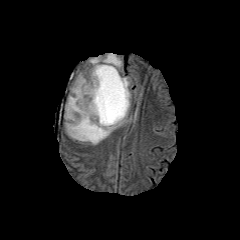
FLAIR MRI.
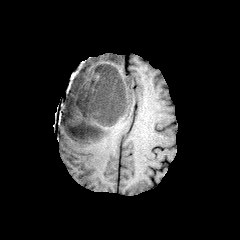
T1-weighted MR image.
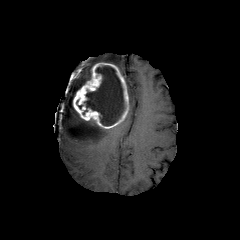
Post-contrast T1-weighted MR image of the same slice.
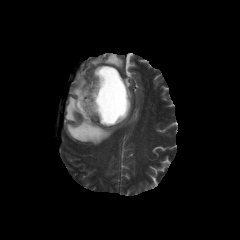
Same slice, T2-weighted MR.
Enhancing tumor: [x1=72, y1=62, x2=129, y2=128].
Non-enhancing tumor core: [x1=86, y1=66, x2=125, y2=125].
Edema: [x1=64, y1=53, x2=139, y2=145].